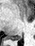
35x46, MR

The posterior hippocampus is at left=10, top=35, right=22, bottom=40.